CT image; Slice 397 of 588; Liver 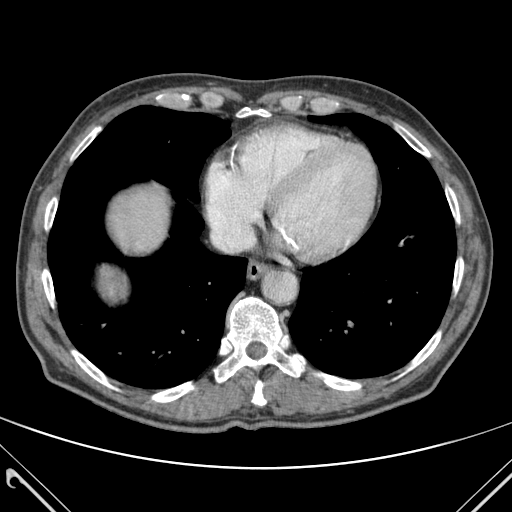 <segmentation>
  <lung>(x1=288, y1=113, x2=456, y2=378), (x1=48, y1=105, x2=247, y2=388)</lung>
  <bone>(x1=72, y1=350, x2=112, y2=388), (x1=45, y1=195, x2=57, y2=229), (x1=42, y1=268, x2=54, y2=307), (x1=237, y1=107, x2=270, y2=116), (x1=395, y1=125, x2=430, y2=156), (x1=152, y1=382, x2=193, y2=402), (x1=446, y1=188, x2=459, y2=222), (x1=407, y1=332, x2=440, y2=370), (x1=71, y1=127, x2=100, y2=158), (x1=215, y1=297, x2=304, y2=382), (x1=453, y1=259, x2=463, y2=291), (x1=252, y1=381, x2=265, y2=405), (x1=317, y1=373, x2=360, y2=390)</bone>
  <liver>(x1=103, y1=283, x2=116, y2=290), (x1=109, y1=184, x2=167, y2=252)</liver>
</segmentation>